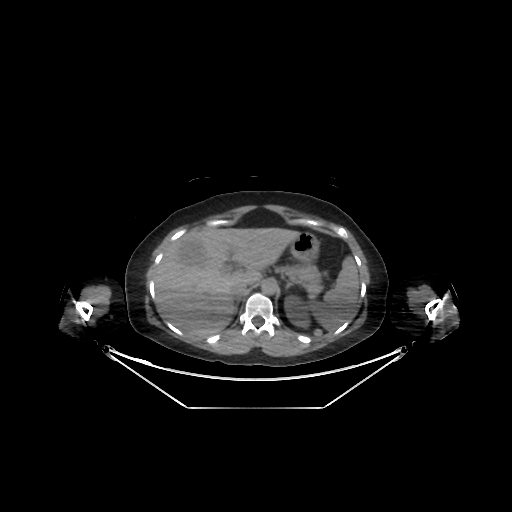

CT, 512x512
liver:
  - x1=150, y1=226, x2=298, y2=339
kidney:
  - x1=284, y1=295, x2=312, y2=328